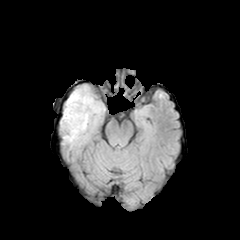
FLAIR MR.
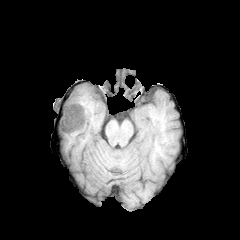
T1-weighted MR.
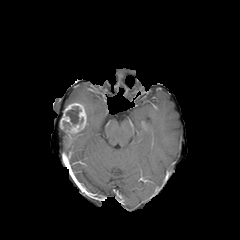
Post-contrast T1-weighted magnetic resonance.
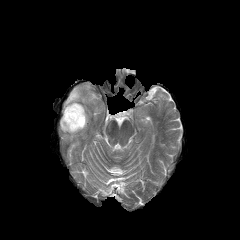
T2-weighted MR image.
Brain.
Non-enhancing tumor core at 66 106 80 124.
Edema at 62 85 105 150.
Enhancing tumor at 60 103 87 133.